CT

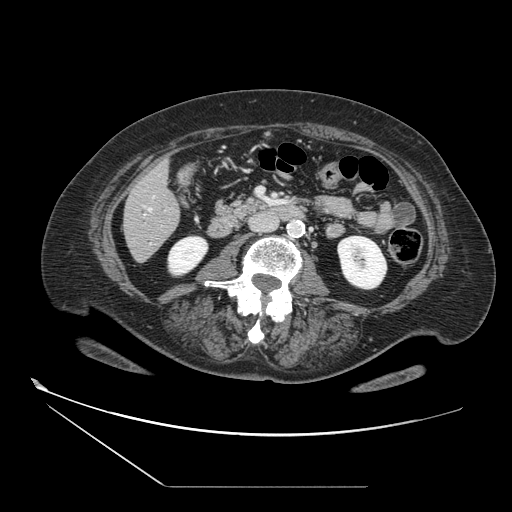
{
  "pancreas": [
    "213,199,263,229"
  ]
}